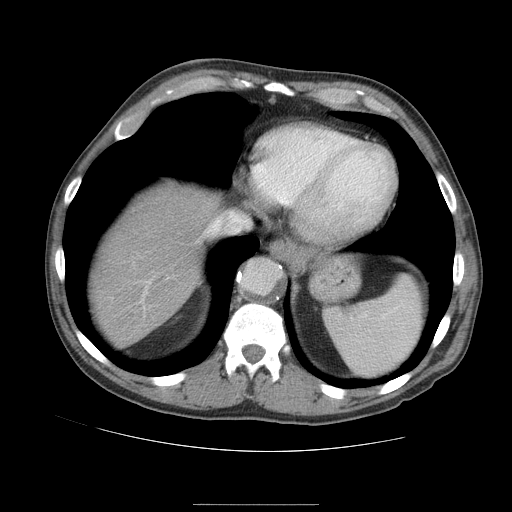 CT slice | Image size 512x512

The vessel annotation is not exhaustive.
Annotated regions:
- hepatic vessel: 205,213,247,234; 146,281,150,283; 141,287,147,301